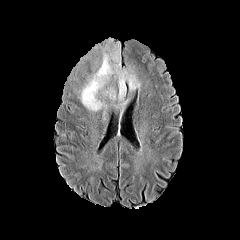
FLAIR MR image.
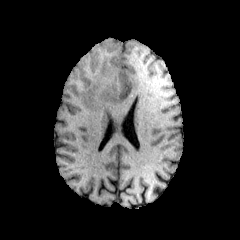
T1-weighted MRI.
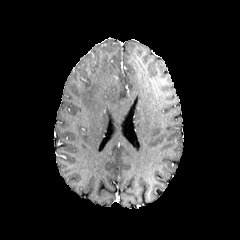
Post-contrast T1-weighted MR of the same slice.
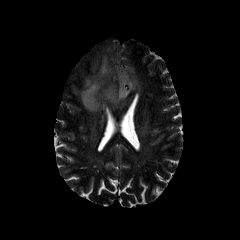
Same slice, T2-weighted MR.
<segmentation>
  <edema>region(80, 50, 139, 111)</edema>
</segmentation>